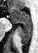 MRI slice | Hippocampus
posterior hippocampus: 17, 24, 32, 44 | anterior hippocampus: 10, 8, 32, 24